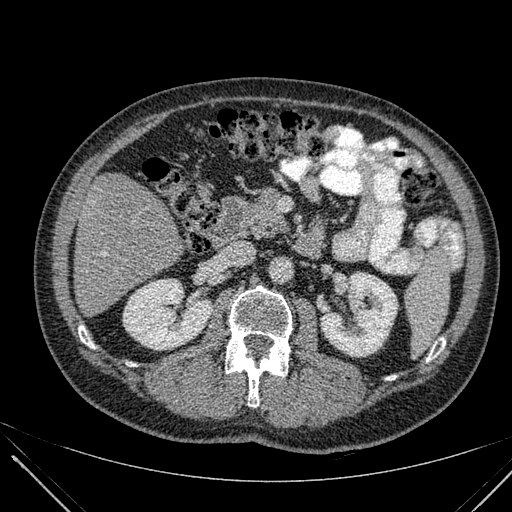
Abdomen. CT image. Liver at [x1=73, y1=173, x2=184, y2=317].
Kidney at [x1=123, y1=279, x2=212, y2=349], [x1=321, y1=273, x2=397, y2=356].